Brain
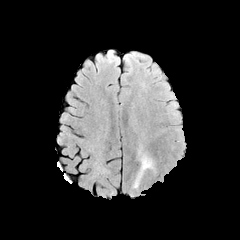
FLAIR MR image.
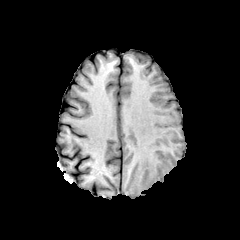
T1-weighted MRI.
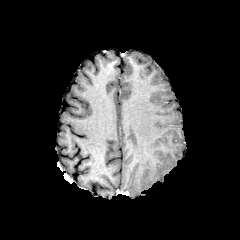
Post-contrast T1-weighted MRI of the same slice.
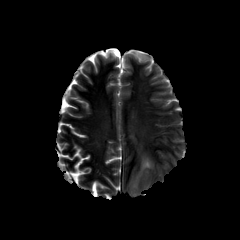
T2-weighted MRI.
<segmentation>
  <edema>[133,156,153,187]</edema>
</segmentation>